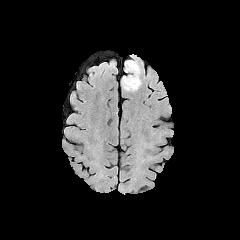
FLAIR magnetic resonance.
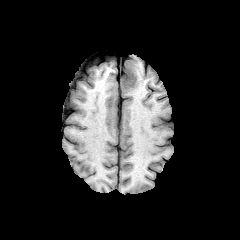
T1-weighted MR.
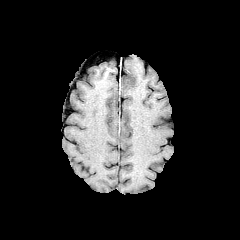
Post-contrast T1-weighted MRI.
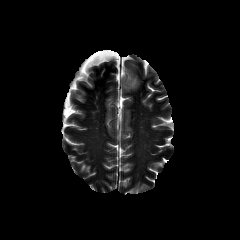
T2-weighted MR of the same slice.
Image size 240x240 | Brain
Segmented structures:
• non-enhancing tumor core: (left=126, top=66, right=135, bottom=83)
• edema: (left=122, top=60, right=141, bottom=91)